FLAIR magnetic resonance.
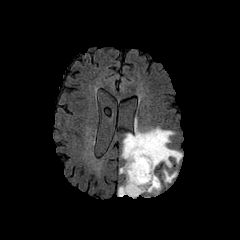
T1-weighted MR.
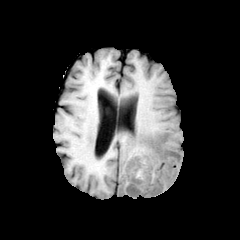
Post-contrast T1-weighted magnetic resonance.
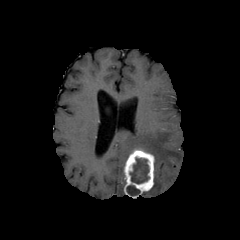
T2-weighted MRI.
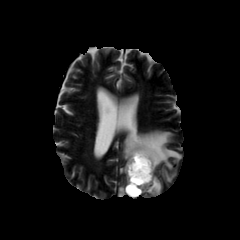
Head.
2 non-enhancing tumor core regions are bounded by x1=130 y1=159 x2=148 y2=183, x1=127 y1=186 x2=140 y2=195. 4 edema regions are bounded by x1=144 y1=174 x2=162 y2=194, x1=122 y1=117 x2=182 y2=170, x1=118 y1=183 x2=125 y2=196, x1=160 y1=167 x2=176 y2=183. The enhancing tumor is located at x1=123 y1=148 x2=155 y2=198.